Slice 109 of 168, Computed tomography 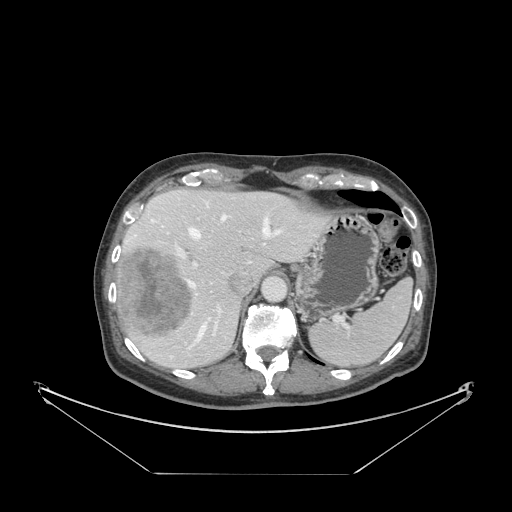
spleen: box=[308, 278, 412, 366]